Head
FLAIR magnetic resonance.
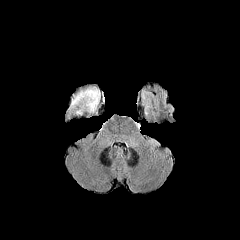
T1-weighted MR.
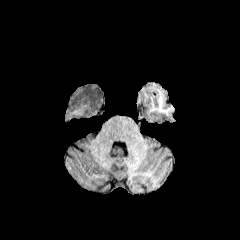
Post-contrast T1-weighted MR.
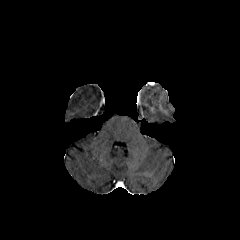
T2-weighted MR.
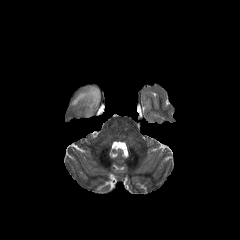
{"edema": ["(left=71, top=86, right=99, bottom=110)"]}